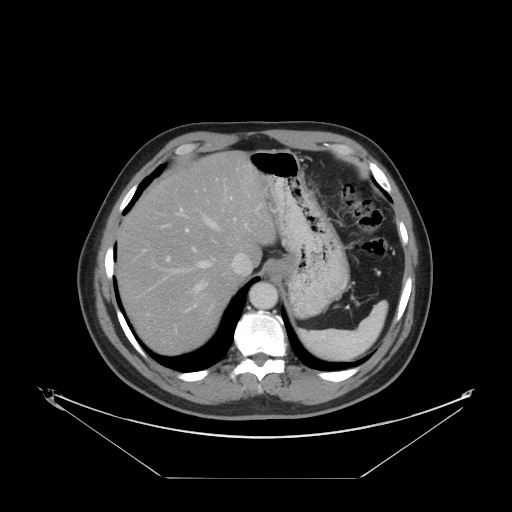

Liver; CT scan slice
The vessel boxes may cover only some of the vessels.
hepatic_vessel:
  - <bbox>173, 270, 183, 272</bbox>
  - <bbox>230, 197, 232, 198</bbox>
  - <bbox>193, 248, 195, 250</bbox>
  - <bbox>256, 207, 258, 210</bbox>
  - <bbox>232, 253, 249, 273</bbox>
  - <bbox>167, 257, 169, 259</bbox>
  - <bbox>204, 217, 215, 227</bbox>
  - <bbox>199, 262, 209, 267</bbox>
  - <bbox>194, 305, 195, 306</bbox>
  - <bbox>194, 283, 206, 292</bbox>
  - <bbox>186, 229, 188, 231</bbox>
  - <bbox>178, 208, 184, 215</bbox>